Head, Slice index 112
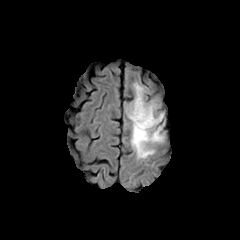
FLAIR MR image.
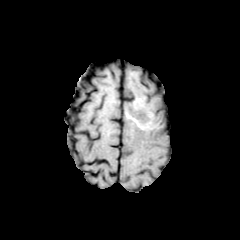
T1-weighted MR.
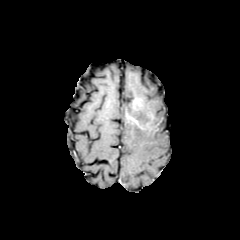
Same slice, post-contrast T1-weighted MR.
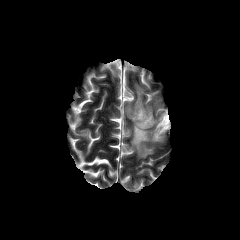
Same slice, T2-weighted MR.
enhancing tumor: box=[134, 99, 142, 109] | non-enhancing tumor core: box=[129, 98, 161, 131] | edema: box=[134, 83, 163, 123]; box=[125, 101, 132, 113]; box=[126, 113, 164, 159]